FLAIR MR.
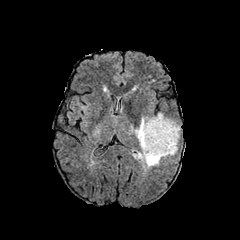
T1-weighted MRI.
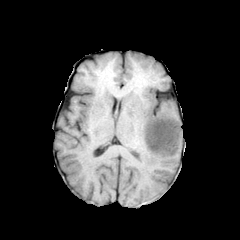
Post-contrast T1-weighted MR image.
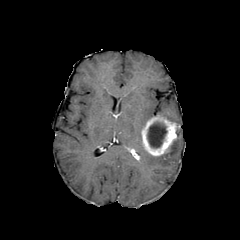
T2-weighted MRI.
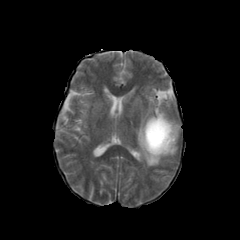
Image size 240x240
Enhancing tumor at x1=140 y1=113 x2=180 y2=156.
Edema at x1=131 y1=113 x2=178 y2=168.
Non-enhancing tumor core at x1=148 y1=123 x2=166 y2=147.